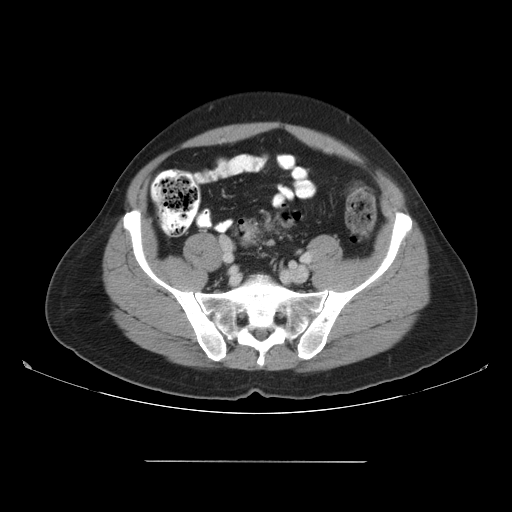

512x512; CT scan slice
colon tumor: 239 223 253 243